CT scan slice | Abdomen

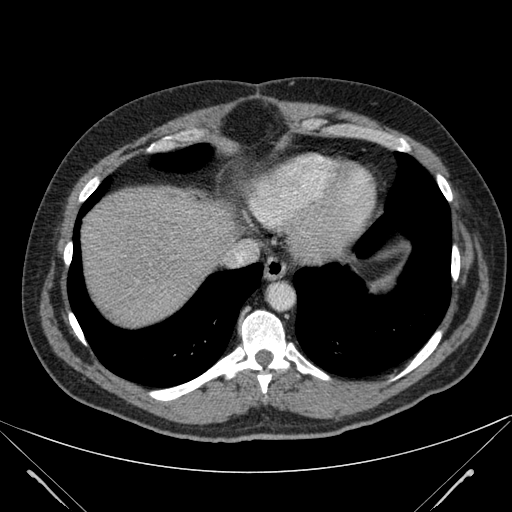
liver:
  - (81, 186, 239, 327)